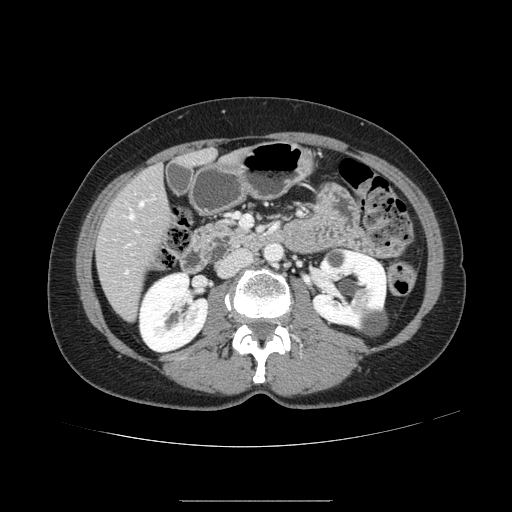

512x512 px. CT slice.
{"pancreatic_tumor": ["[x1=206, y1=236, x2=232, y2=262]"], "pancreas": ["[x1=191, y1=219, x2=264, y2=257]", "[x1=208, y1=260, x2=223, y2=267]"]}